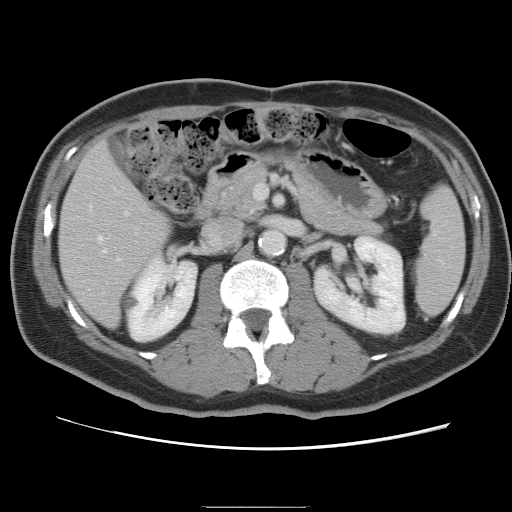
512x512 px, Computed tomography
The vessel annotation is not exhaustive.
<segmentation>
  <hepatic_vessel>bbox=[116, 257, 119, 259]; bbox=[102, 249, 105, 251]; bbox=[97, 235, 102, 240]; bbox=[89, 205, 91, 209]; bbox=[113, 187, 117, 192]; bbox=[124, 210, 128, 214]</hepatic_vessel>
</segmentation>